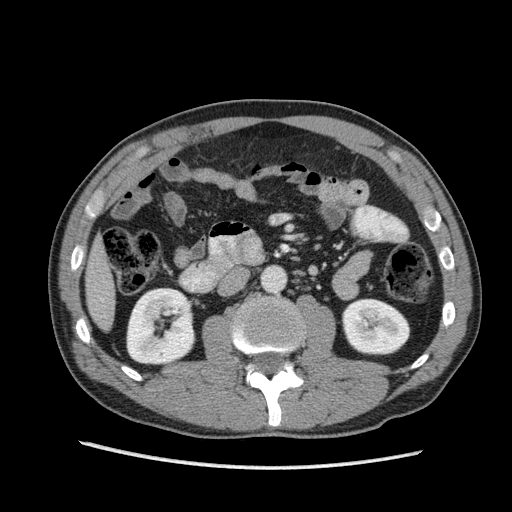

CT image; Abdomen

{
  "kidney": [
    "x1=343, y1=299, x2=408, y2=353",
    "x1=127, y1=289, x2=193, y2=363"
  ],
  "liver": [
    "x1=85, y1=233, x2=115, y2=330"
  ]
}